Brain. Slice 47 of 155.
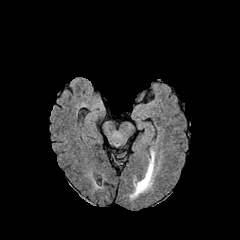
FLAIR magnetic resonance.
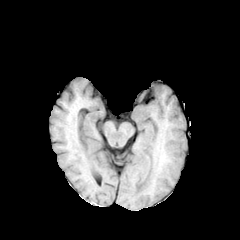
T1-weighted MR image.
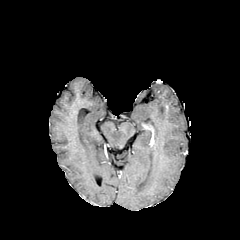
Same slice, post-contrast T1-weighted MR.
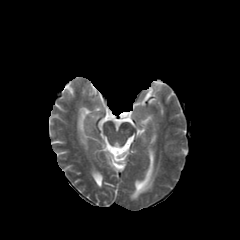
T2-weighted MR.
Segmented structures:
• edema: (left=131, top=151, right=154, bottom=197)